Head; 240x240
FLAIR magnetic resonance.
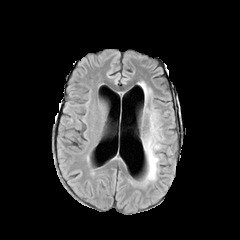
T1-weighted magnetic resonance.
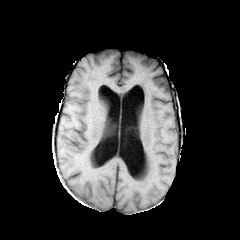
Post-contrast T1-weighted MRI.
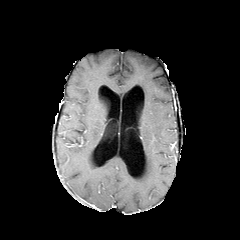
T2-weighted magnetic resonance.
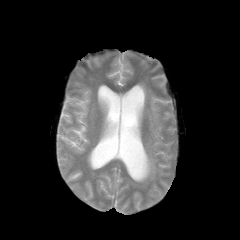
2 edema regions are bounded by rect(142, 106, 163, 183); rect(139, 81, 151, 97).